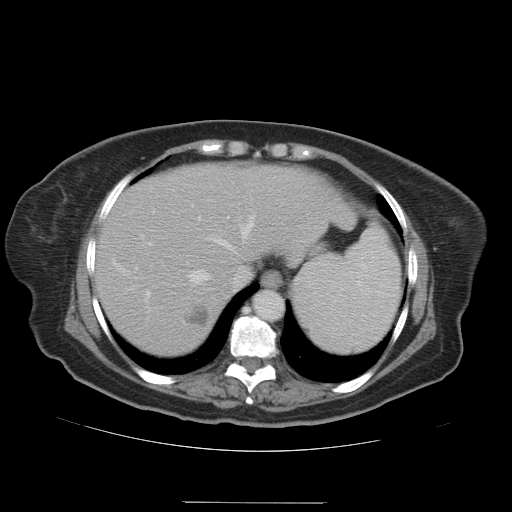 CT
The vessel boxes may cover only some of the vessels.
Annotated regions:
• hepatic vessel: (241,222,252,242), (250,216,253,218), (191,271,209,283), (140,234,143,238), (226,296,227,297), (148,242,151,244), (221,241,229,246), (153,211,154,212)